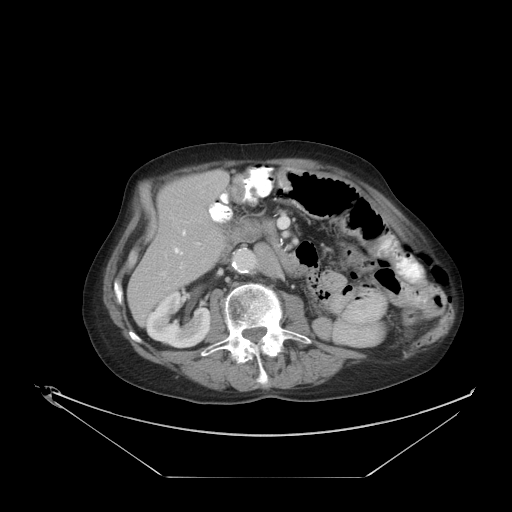 512x512 px | CT slice

Findings:
- colon tumor: (231,174,246,203)